FLAIR MRI.
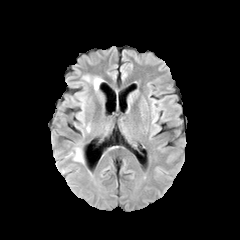
T1-weighted magnetic resonance.
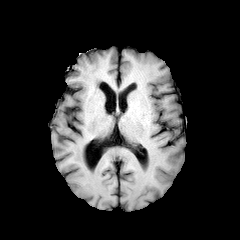
Post-contrast T1-weighted MRI.
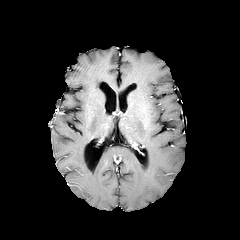
T2-weighted MR image.
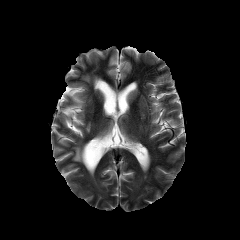
240x240
3 edema regions appear at (left=82, top=75, right=103, bottom=91), (left=70, top=145, right=83, bottom=163), (left=74, top=91, right=86, bottom=126).